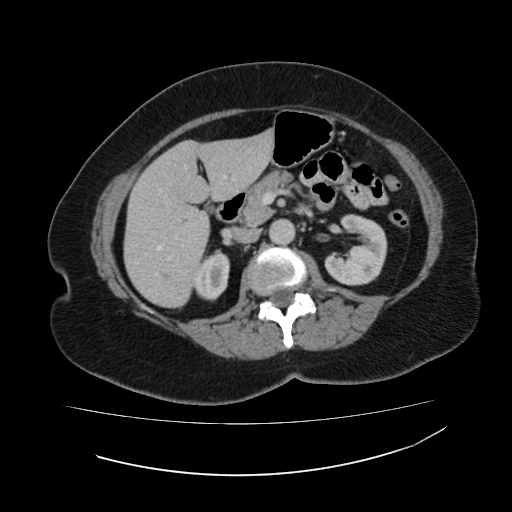

Abdomen; CT image

kidney: (x1=197, y1=252, x2=229, y2=299), (x1=325, y1=215, x2=386, y2=285) | focal liver lesion: (x1=159, y1=271, x2=172, y2=283) | liver: (x1=124, y1=133, x2=272, y2=307)